FLAIR MRI.
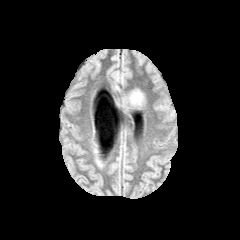
T1-weighted MR image.
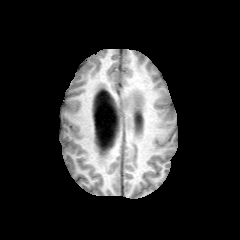
Post-contrast T1-weighted MR.
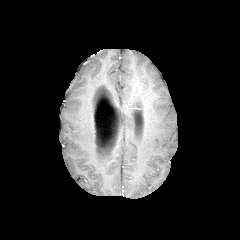
T2-weighted MRI.
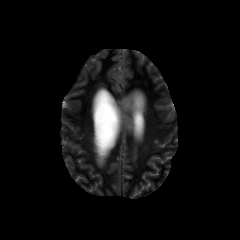
Enhancing tumor: (x1=130, y1=93, x2=138, y2=104).
Edema: (x1=118, y1=84, x2=146, y2=111).